Brain. Image size 240x240.
FLAIR MR image.
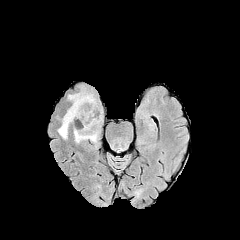
T1-weighted MR.
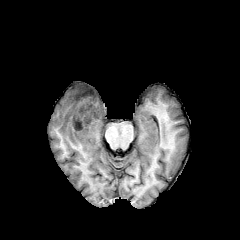
Post-contrast T1-weighted MR image.
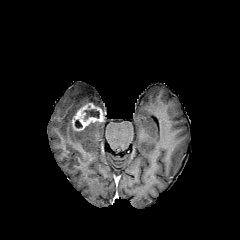
T2-weighted magnetic resonance.
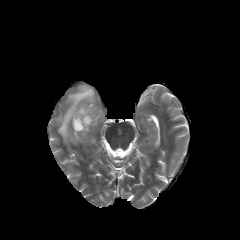
- edema: box(58, 86, 96, 139); box(73, 129, 98, 143)
- non-enhancing tumor core: box(84, 109, 99, 119); box(74, 120, 82, 128)
- enhancing tumor: box(72, 103, 102, 130)